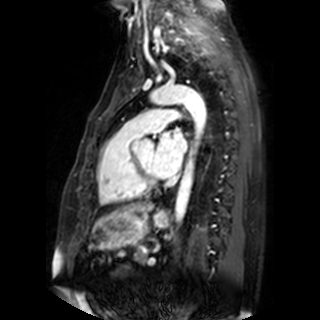 MR. Heart.
The left atrium lies within 153,129,187,176.